Field of view 240x240 mm; Slice 72/155
FLAIR MR.
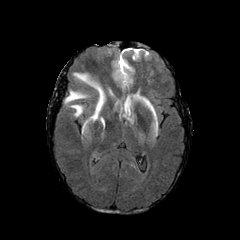
T1-weighted MRI.
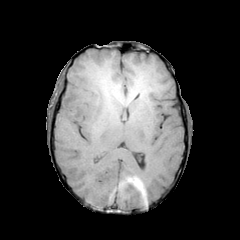
Post-contrast T1-weighted MR.
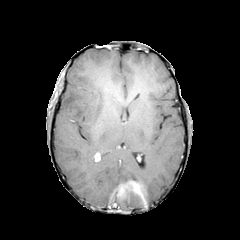
T2-weighted MRI.
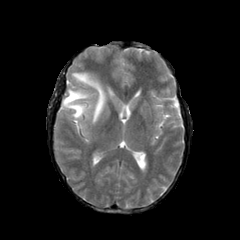
2 edema regions are located at bbox=[72, 72, 105, 122]; bbox=[64, 84, 89, 117].